FLAIR MRI.
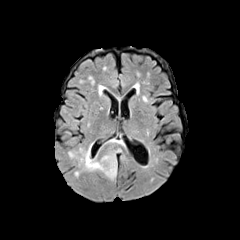
T1-weighted MR image.
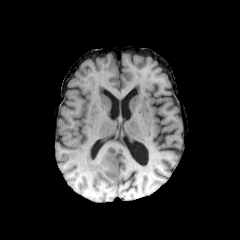
Post-contrast T1-weighted MR image.
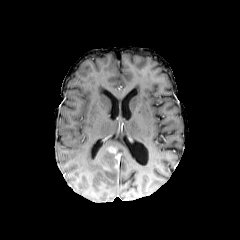
T2-weighted magnetic resonance.
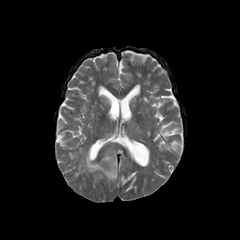
Brain
Non-enhancing tumor core at 100,148,117,173.
Edema at 79,142,116,179; 68,152,77,158; 103,138,125,152.
Enhancing tumor at 107,146,121,172.